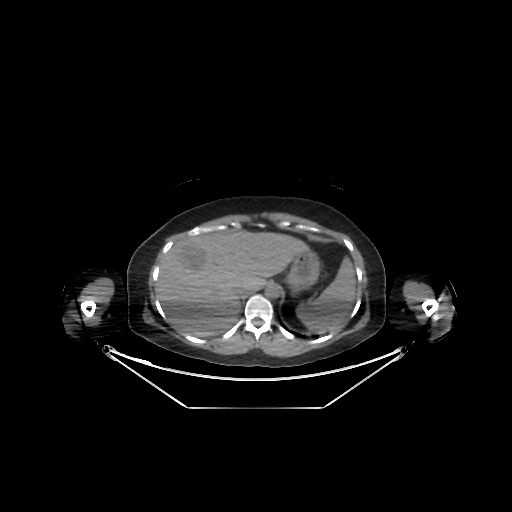 512x512 px; CT image

liver:
  - region(154, 226, 304, 337)